Liver; CT slice
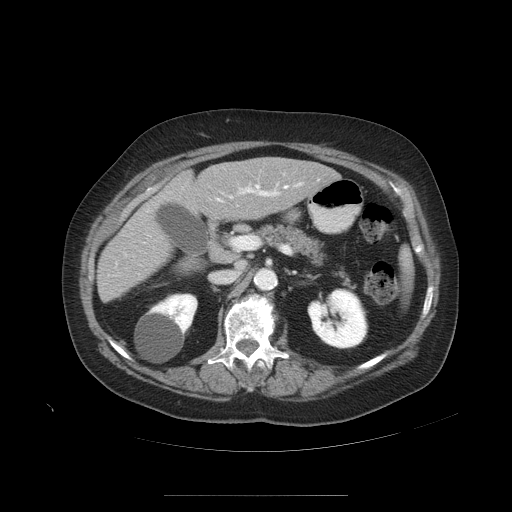

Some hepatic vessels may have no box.
hepatic_vessel:
  - box=[238, 185, 277, 195]
  - box=[296, 183, 301, 185]
  - box=[216, 199, 220, 201]
  - box=[284, 186, 287, 188]
  - box=[229, 196, 231, 198]
  - box=[231, 236, 254, 249]